Slice index 91 | CT image 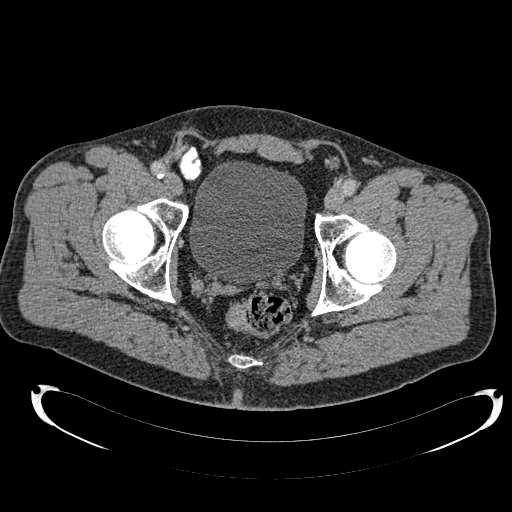

Urinary bladder at region(189, 161, 306, 284).